240x240 px.
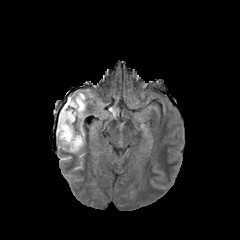
FLAIR MR.
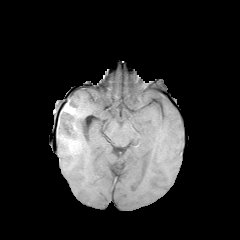
T1-weighted magnetic resonance.
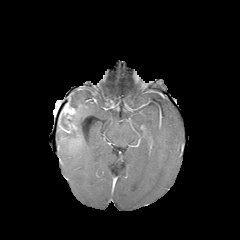
Post-contrast T1-weighted magnetic resonance of the same slice.
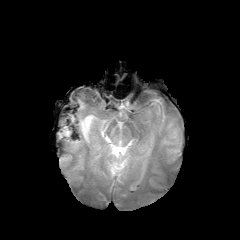
T2-weighted magnetic resonance.
Segmented structures:
• edema: {"x1": 57, "y1": 91, "x2": 100, "y2": 156}
• non-enhancing tumor core: {"x1": 59, "y1": 112, "x2": 75, "y2": 132}, {"x1": 69, "y1": 140, "x2": 78, "y2": 146}, {"x1": 82, "y1": 120, "x2": 87, "y2": 137}